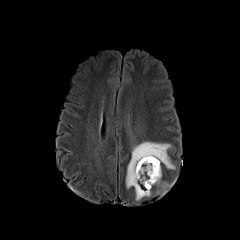
FLAIR MR image.
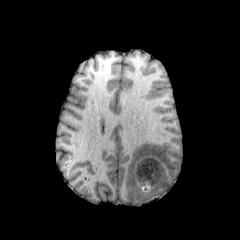
T1-weighted MR.
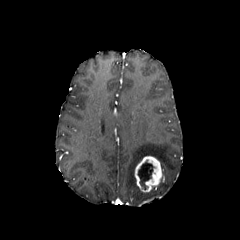
Post-contrast T1-weighted MR.
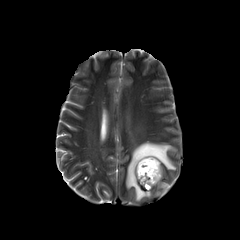
T2-weighted MR.
240x240, Head
edema:
  - {"x1": 125, "y1": 142, "x2": 175, "y2": 200}
enhancing_tumor:
  - {"x1": 133, "y1": 155, "x2": 164, "y2": 192}
non-enhancing_tumor_core:
  - {"x1": 138, "y1": 163, "x2": 152, "y2": 184}